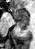

MR image | Hippocampus
Anterior hippocampus — (11,8,28,20).
Posterior hippocampus — (18,21,28,30).